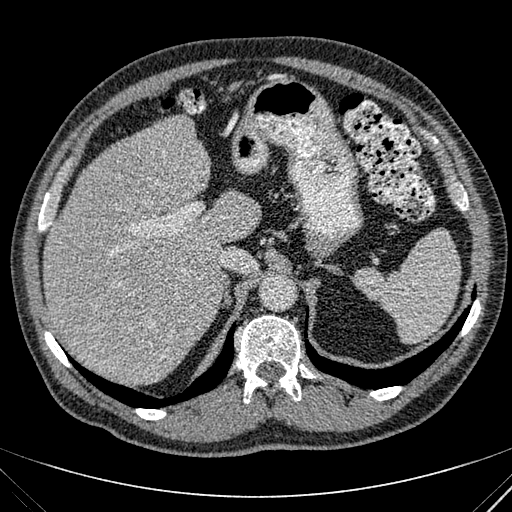
Image size 512x512; Liver; CT image

The liver is located at 45, 117, 258, 383.